FLAIR magnetic resonance.
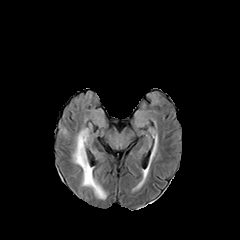
T1-weighted MR.
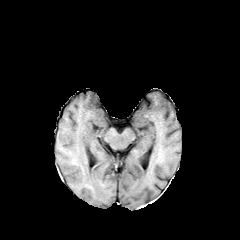
Post-contrast T1-weighted MR.
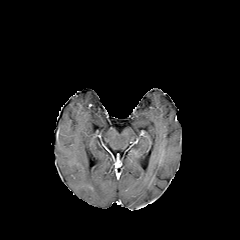
T2-weighted MR image.
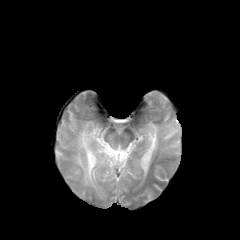
Brain
The edema is bounded by [x1=73, y1=128, x2=106, y2=199].